CT | Thorax | Image size 512x512

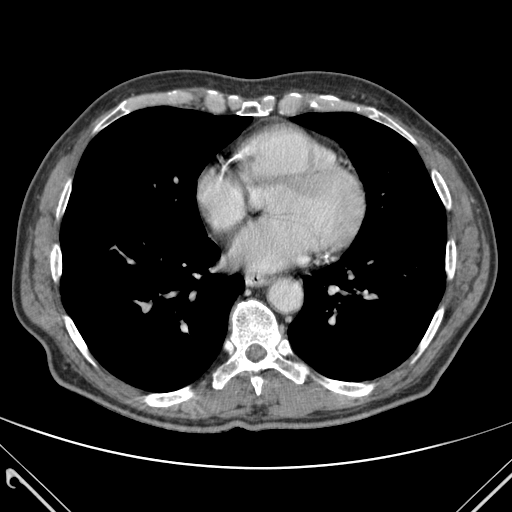 <segmentation>
  <bone>(446, 241, 455, 277), (235, 102, 271, 115), (51, 243, 61, 283), (57, 181, 70, 224), (363, 108, 415, 142), (65, 317, 92, 362), (432, 171, 450, 207), (213, 300, 307, 394), (145, 388, 192, 406), (420, 309, 442, 351), (95, 101, 129, 129), (322, 379, 372, 396), (319, 96, 341, 104)</bone>
  <lung>(60, 106, 251, 392), (288, 112, 446, 381)</lung>
</segmentation>